Computed tomography, Slice 42 of 99
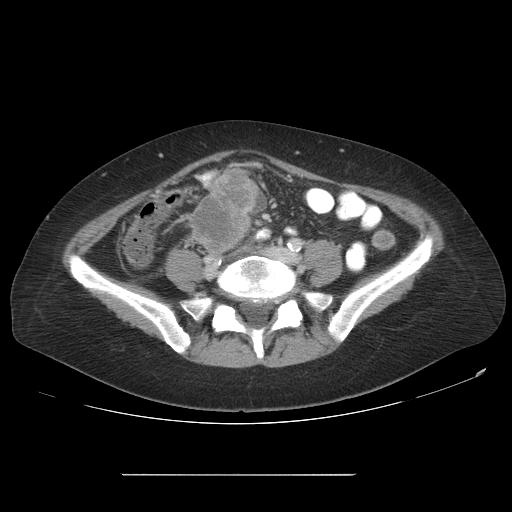
Colon tumor — region(190, 169, 256, 254).